Computed tomography, 512x512 px, Slice 398/733 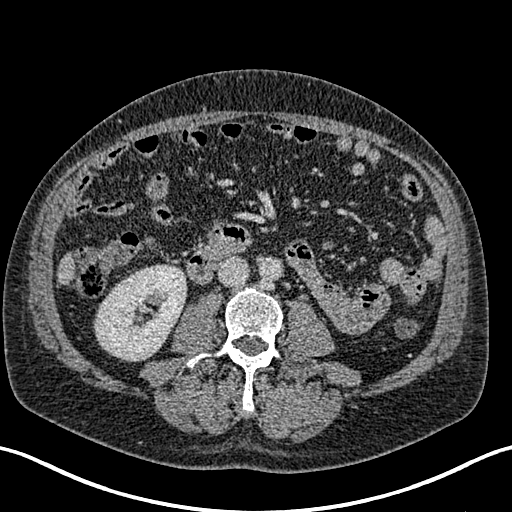
Kidney: bounding box bbox=[95, 265, 186, 360].
Liver: bounding box bbox=[58, 252, 75, 284].